CT image | Slice index 43 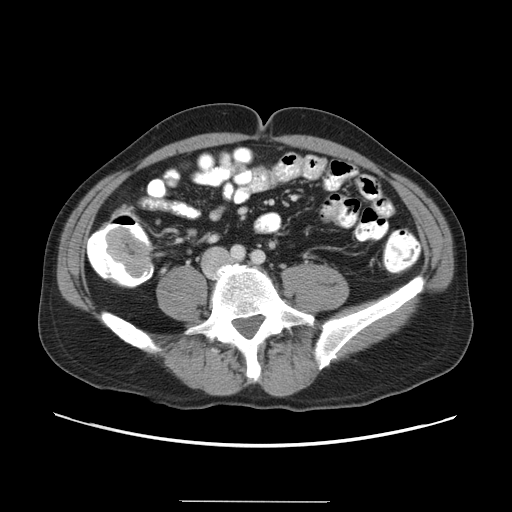 Colon tumor: bounding box 106,226,149,278.